CT. Slice 38/101. Image width 360 mm. Image size 512x512. 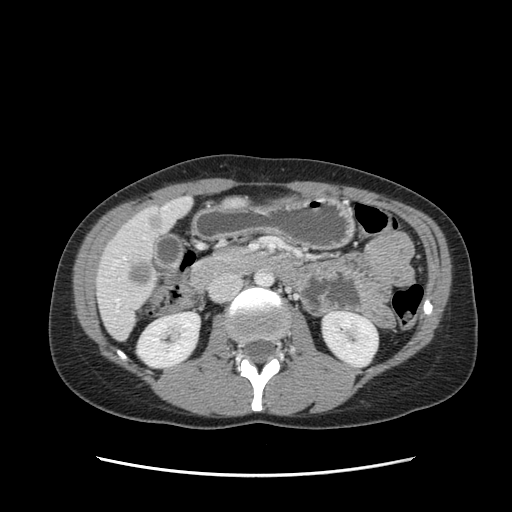 The pancreas lies within bbox=[217, 247, 249, 264].